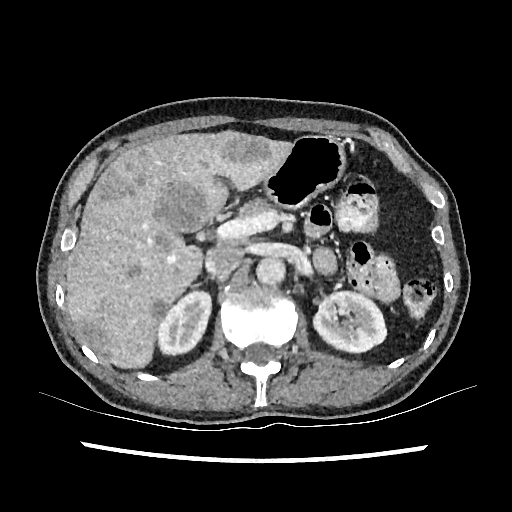

CT

Annotated regions:
* liver: (x1=67, y1=131, x2=292, y2=367)
* kidney: (x1=314, y1=292, x2=386, y2=352), (x1=158, y1=292, x2=210, y2=354)
* hepatic lesion: (x1=133, y1=174, x2=145, y2=186), (x1=151, y1=300, x2=169, y2=320), (x1=212, y1=135, x2=271, y2=166), (x1=77, y1=320, x2=110, y2=358), (x1=154, y1=184, x2=206, y2=232), (x1=99, y1=170, x2=132, y2=201), (x1=71, y1=256, x2=78, y2=266), (x1=154, y1=231, x2=171, y2=252), (x1=126, y1=265, x2=140, y2=278)